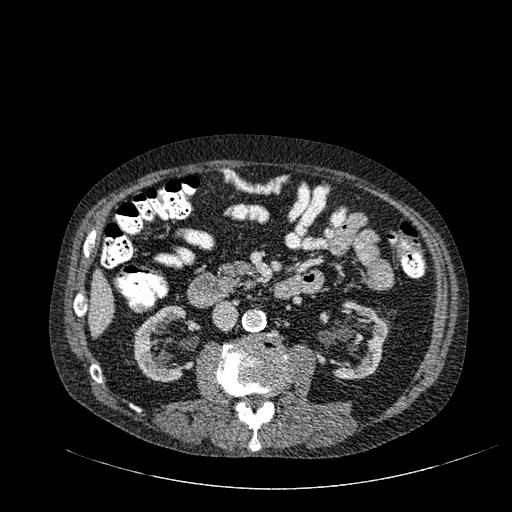

Computed tomography; 512x512 px

* liver: <box>90,270,113,336</box>
* kidney: <box>319,301,388,379</box>, <box>317,353,325,363</box>, <box>320,312,328,323</box>, <box>133,306,197,382</box>, <box>185,320,199,331</box>